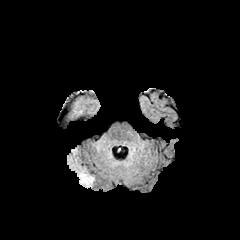
FLAIR MRI.
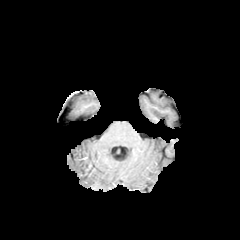
T1-weighted MRI of the same slice.
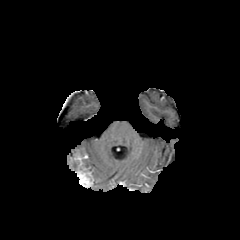
Post-contrast T1-weighted MR image.
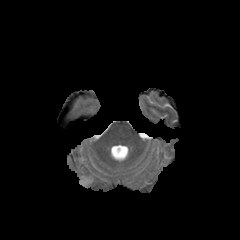
T2-weighted MR.
Head
The enhancing tumor is at left=77, top=170, right=93, bottom=187.